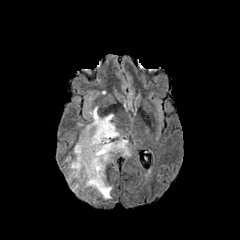
FLAIR MR image.
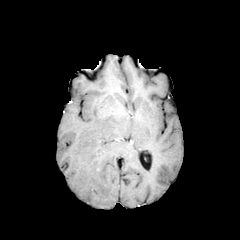
T1-weighted MR image of the same slice.
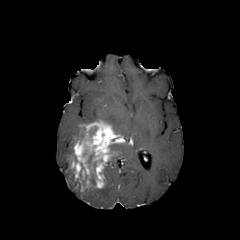
Post-contrast T1-weighted magnetic resonance of the same slice.
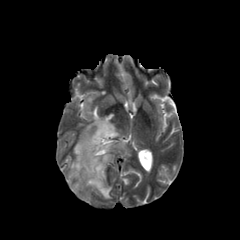
Same slice, T2-weighted MR image.
Head. Image size 240x240.
edema:
  - (111,143,130,156)
  - (85,106,119,133)
  - (65,156,74,183)
  - (88,167,112,199)
  - (70,182,86,193)
non-enhancing_tumor_core:
  - (89,173,96,185)
  - (76,170,87,183)
enhancing_tumor:
  - (71,120,125,188)